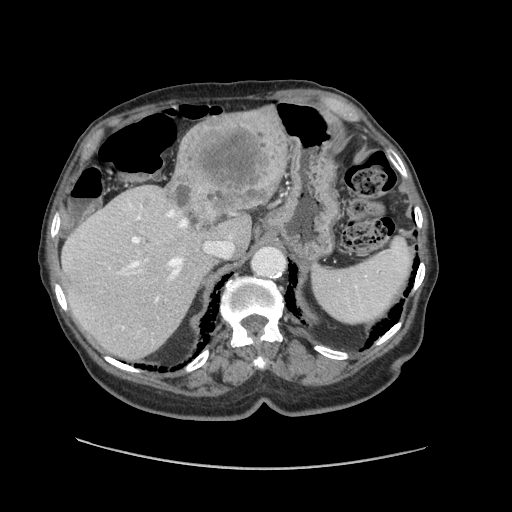

512x512 | Liver | CT
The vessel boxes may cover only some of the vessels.
Liver tumor: bounding box left=169, top=111, right=284, bottom=227.
Hepatic vessel: bounding box left=168, top=257, right=183, bottom=278; left=167, top=210, right=174, bottom=216; left=179, top=221, right=185, bottom=226; left=204, top=241, right=233, bottom=257; left=132, top=237, right=139, bottom=242; left=134, top=261, right=139, bottom=264.